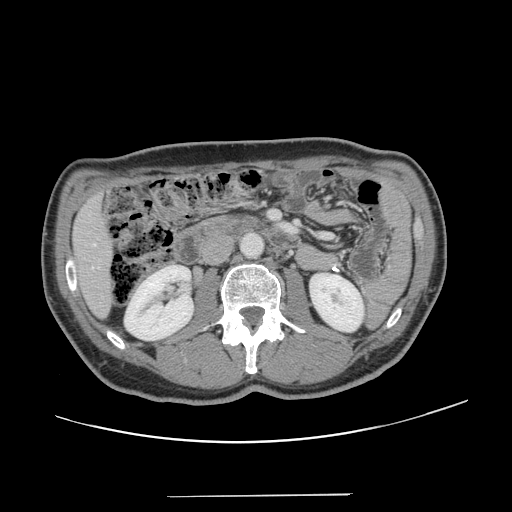 CT scan slice
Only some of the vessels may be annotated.
2 hepatic vessel regions are located at bbox(93, 243, 95, 246); bbox(92, 267, 93, 269).